Slice 66 of 134 | Image width 403 mm | CT

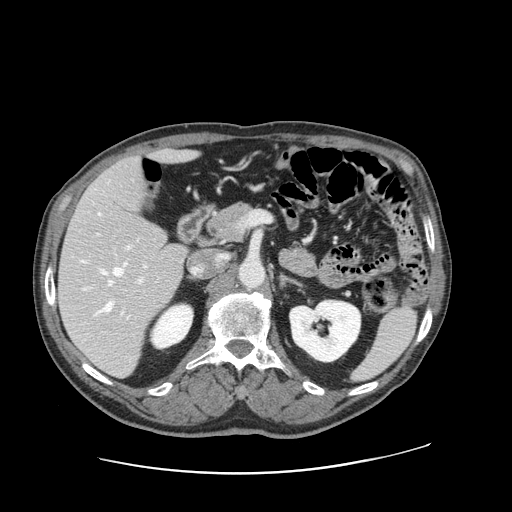
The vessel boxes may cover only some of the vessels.
Findings:
- hepatic vessel: (95,302,112,314), (83,288,86,290), (81,261,85,262), (109,281,112,284), (98,213,100,214), (143,266,145,267), (127,246,130,248), (100,269,106,274), (138,278,142,282), (114,267,123,275), (124,263,126,265)